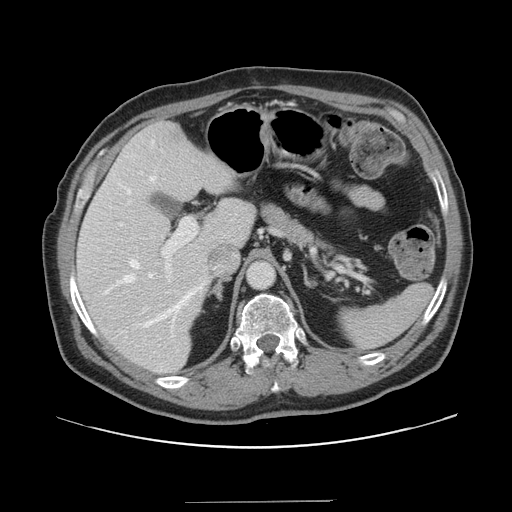
Abdomen | Image size 512x512 | CT
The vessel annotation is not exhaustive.
hepatic_vessel:
  - [x1=150, y1=176, x2=155, y2=181]
  - [x1=118, y1=275, x2=134, y2=282]
  - [x1=106, y1=290, x2=108, y2=292]
  - [x1=125, y1=188, x2=130, y2=193]
  - [x1=162, y1=217, x2=196, y2=281]
  - [x1=143, y1=308, x2=147, y2=312]
  - [x1=136, y1=280, x2=205, y2=336]
  - [x1=149, y1=274, x2=152, y2=277]
  - [x1=130, y1=259, x2=139, y2=268]